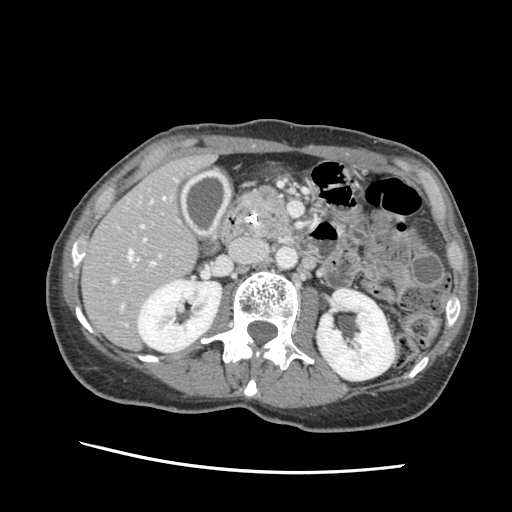 CT scan slice. Image size 512x512. Abdomen.
Segmented structures:
* pancreas: (left=243, top=187, right=293, bottom=240)